Field of view 360x360 mm, Slice 148/689, CT image 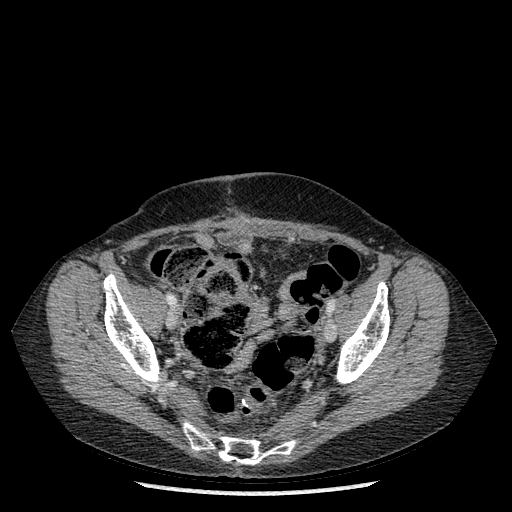 Bone at [336,281,389,383], [183,420,296,465], [103,274,165,391].